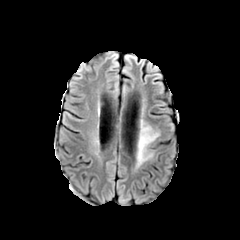
FLAIR MR image.
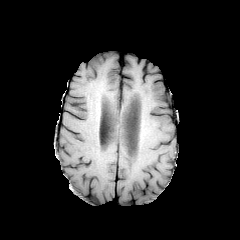
T1-weighted MR image of the same slice.
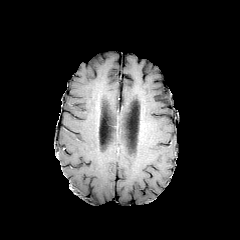
Post-contrast T1-weighted MRI of the same slice.
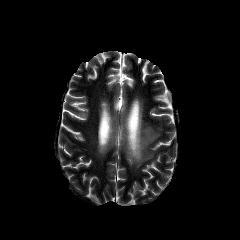
T2-weighted MR of the same slice.
240x240, Brain
Segmented structures:
- edema: (136,120,158,163)